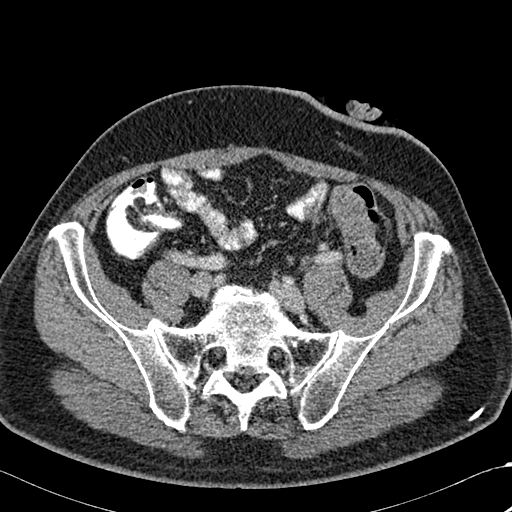

CT. bone:
  - rect(49, 222, 450, 429)